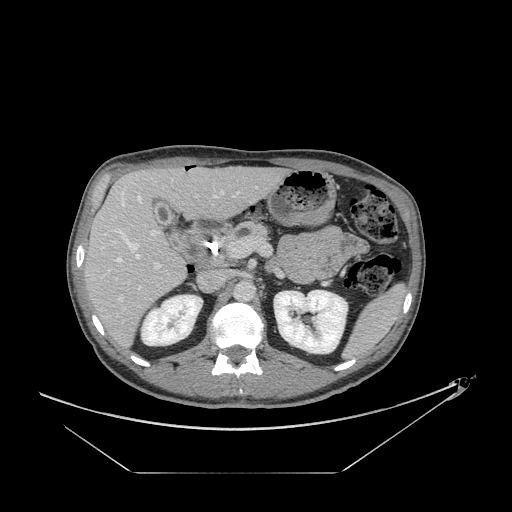
Image size 512x512; Computed tomography
pancreas:
  - [232,222,269,242]